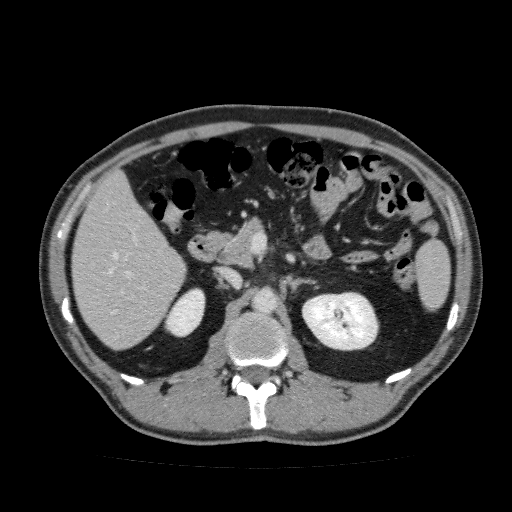

Liver, CT slice

2 kidney regions appear at <box>303,293,377,349</box>, <box>166,289,204,335</box>. The liver is at <box>71,168,186,350</box>.